FLAIR MRI.
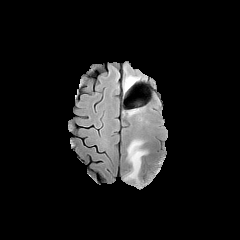
T1-weighted MR image.
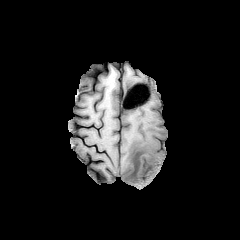
Post-contrast T1-weighted MR image.
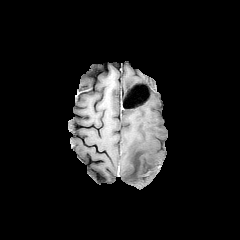
T2-weighted MRI.
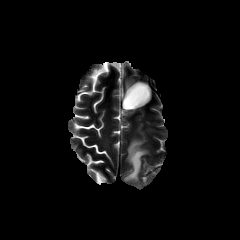
240x240
Edema: <bbox>124, 138, 147, 182</bbox>, <bbox>125, 78, 134, 90</bbox>.